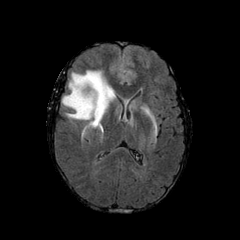
FLAIR MR image.
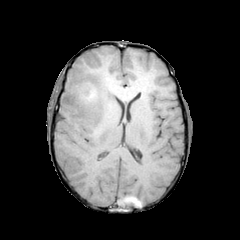
T1-weighted MRI.
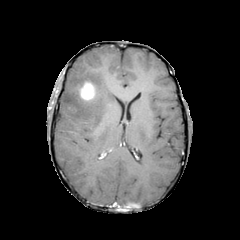
Same slice, post-contrast T1-weighted MR.
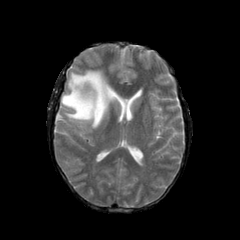
Same slice, T2-weighted MR image.
Head. 240x240 px.
Edema — (61, 70, 115, 128).
Non-enhancing tumor core — (77, 81, 89, 102).
Enhancing tumor — (79, 82, 95, 100).